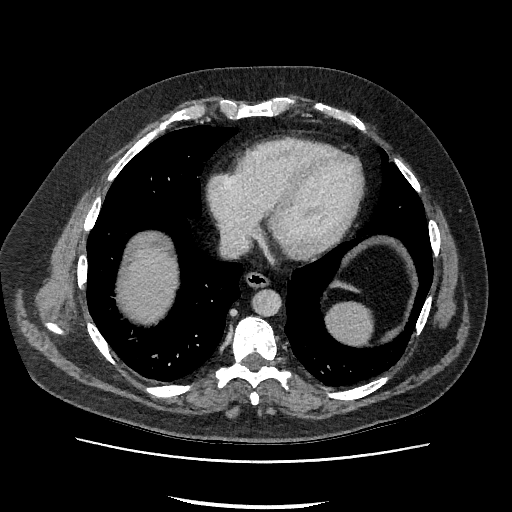 Image size 512x512. CT slice. 2 liver regions appear at 121, 241, 176, 320; 333, 283, 356, 290.